FLAIR MR image.
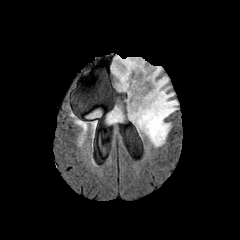
T1-weighted MR.
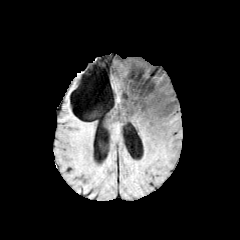
Post-contrast T1-weighted MR image.
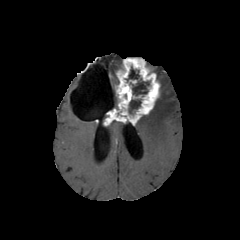
T2-weighted magnetic resonance.
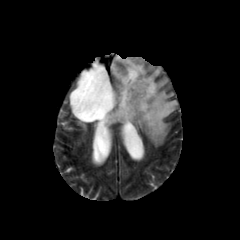
Brain; 240x240
<segmentation>
  <enhancing_tumor>[105,58,159,123]</enhancing_tumor>
  <non-enhancing_tumor_core>[125,67,139,81], [128,98,141,115], [132,80,149,96]</non-enhancing_tumor_core>
  <edema>[111,56,121,77], [135,75,178,146], [86,108,101,117]</edema>
</segmentation>